Computed tomography. 512x512 px. Slice 383/811. 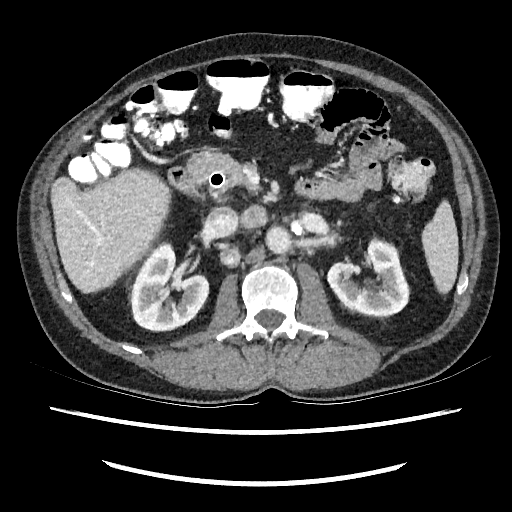 {"liver": ["(x1=52, y1=170, x2=167, y2=290)"], "kidney": ["(x1=328, y1=242, x2=408, y2=315)", "(x1=132, y1=245, x2=208, y2=330)"]}